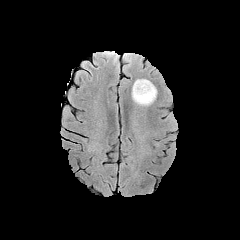
FLAIR MRI.
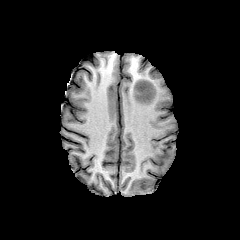
T1-weighted MR of the same slice.
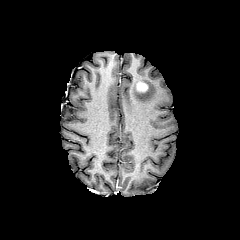
Same slice, post-contrast T1-weighted MRI.
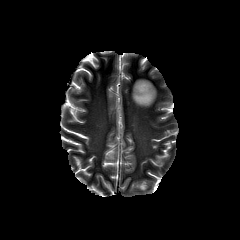
T2-weighted MRI of the same slice.
Head
edema:
  - 131:79:157:105
enhancing_tumor:
  - 136:81:147:91